CT slice 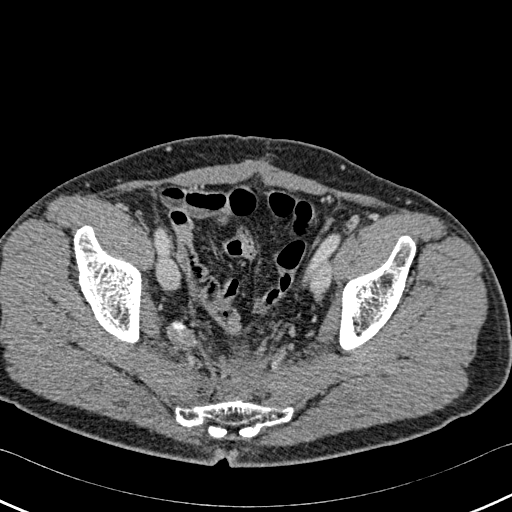
Bone: bounding box 74:226:140:342, 207:426:226:436, 339:236:415:349, 175:400:293:436.